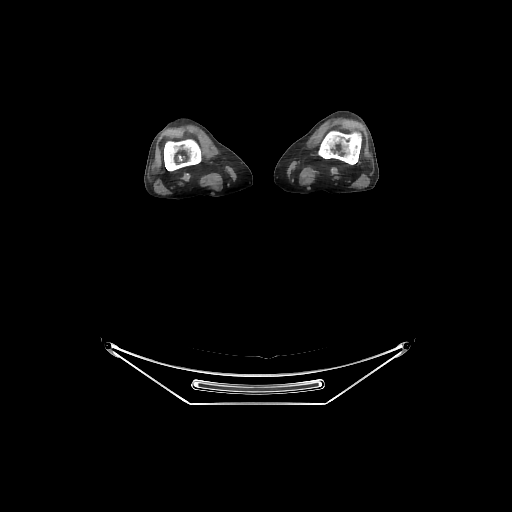
CT slice. {
  "bone": [
    "[318, 131, 361, 164]",
    "[164, 139, 201, 170]"
  ]
}